Brain
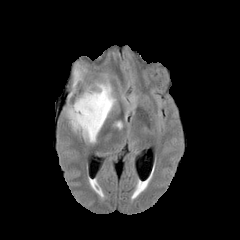
FLAIR magnetic resonance.
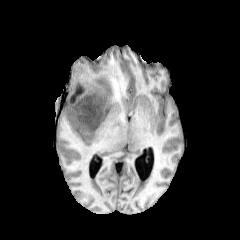
T1-weighted magnetic resonance of the same slice.
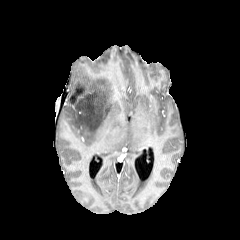
Same slice, post-contrast T1-weighted MRI.
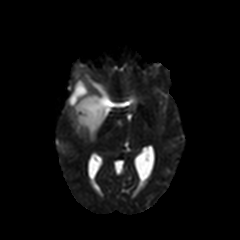
T2-weighted MR image of the same slice.
Edema: bounding box <bbox>64, 65, 120, 142</bbox>, <bbox>121, 98, 135, 111</bbox>.
Non-enhancing tumor core: bounding box <bbox>73, 86, 86, 102</bbox>, <bbox>79, 95, 106, 129</bbox>, <bbox>97, 85, 108, 97</bbox>.